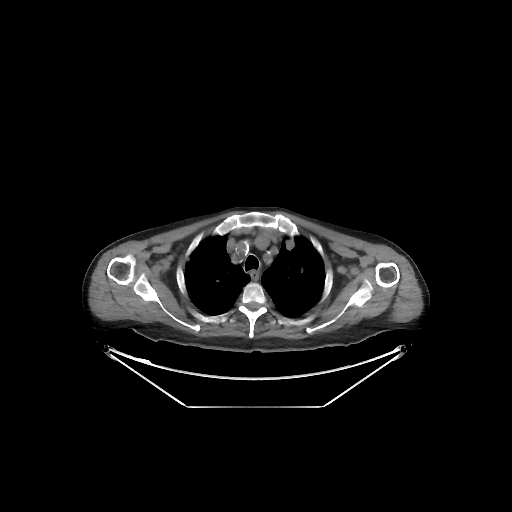

CT image; Chest
bone:
  - (107,255,162,307)
  - (297,318,311,324)
  - (177,268,184,291)
  - (375,262,399,287)
  - (306,279,372,332)
  - (216,212,297,235)
  - (238,283,267,337)
  - (325,279,331,294)
  - (174,318,199,330)
lung:
  - (184,234,258,315)
  - (261,235,325,317)